Slice 151/155; Computed tomography
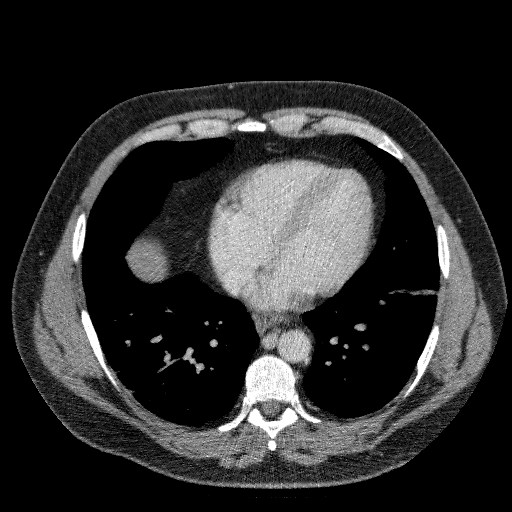

Liver: bounding box bbox(128, 243, 165, 280).